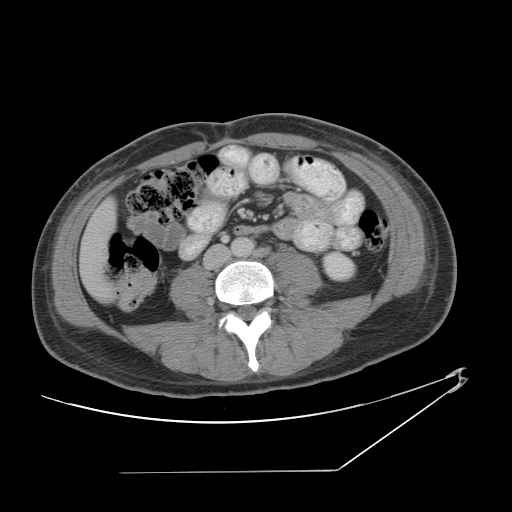
Abdomen | CT scan slice
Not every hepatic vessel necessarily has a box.
hepatic vessel: x1=94, y1=255, x2=97, y2=255